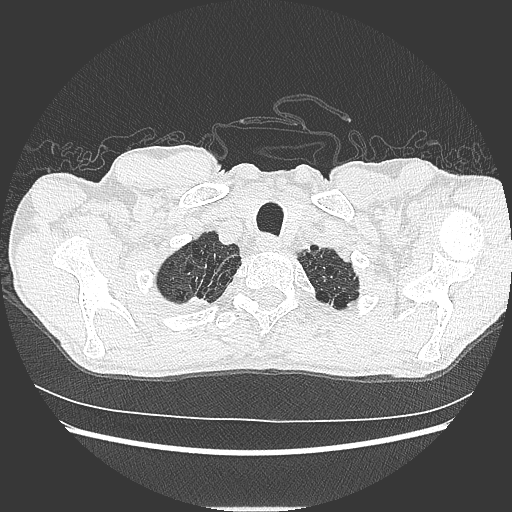

Chest; CT scan slice
The lung tumor is located at (181, 294, 210, 306).